240x240 px
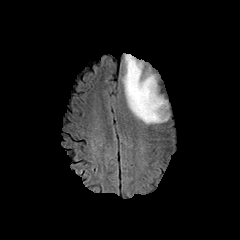
FLAIR MR image.
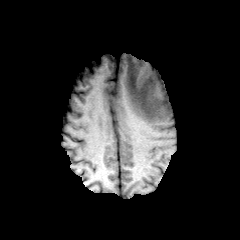
Same slice, T1-weighted MRI.
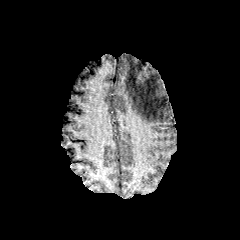
Post-contrast T1-weighted magnetic resonance.
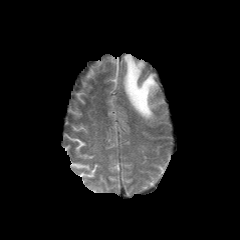
T2-weighted MR of the same slice.
{
  "edema": [
    "(122,54,167,124)"
  ]
}